Image size 512x512 | CT slice | Field of view 399 mm wide, 2.50 mm slice spacing | Slice index 62 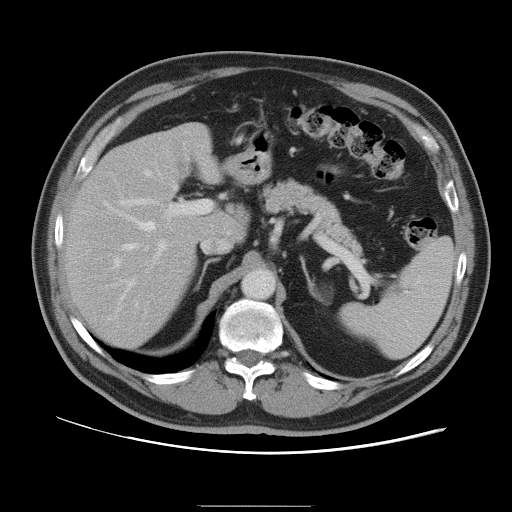 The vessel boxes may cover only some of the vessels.
14 hepatic vessel regions are located at <box>146,239,166,263</box>, <box>163,210,172,219</box>, <box>123,243,137,249</box>, <box>144,247,147,250</box>, <box>135,303,137,307</box>, <box>183,144,184,146</box>, <box>113,258,119,267</box>, <box>119,198,156,205</box>, <box>114,284,117,284</box>, <box>104,201,155,235</box>, <box>115,278,135,304</box>, <box>173,186,175,188</box>, <box>146,171,150,175</box>, <box>159,172,162,181</box>.